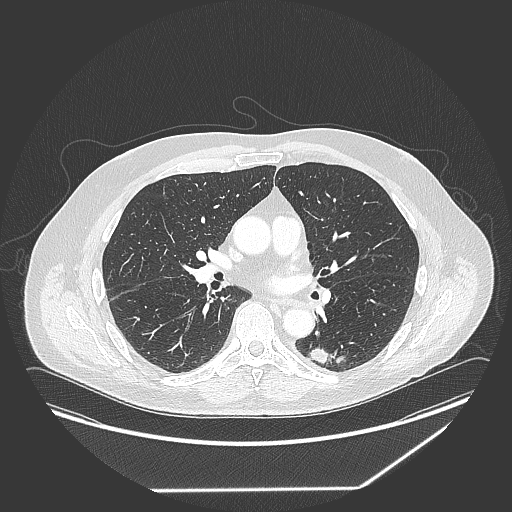

Computed tomography, Lung

Lung tumor: bounding box (left=306, top=344, right=347, bottom=367).